Image width 350 mm. CT image.
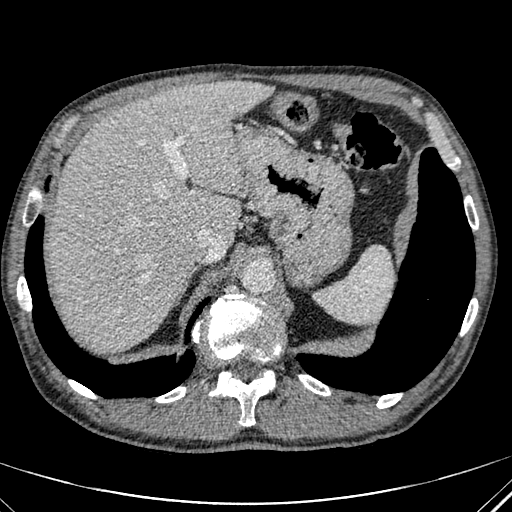
<segmentation>
  <liver>51:81:273:352</liver>
</segmentation>